FLAIR MR.
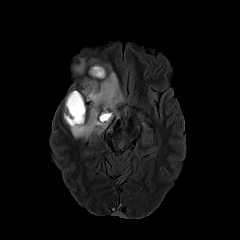
T1-weighted MR.
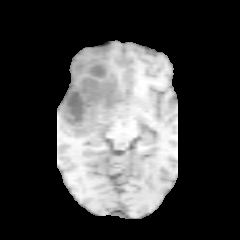
Post-contrast T1-weighted MR.
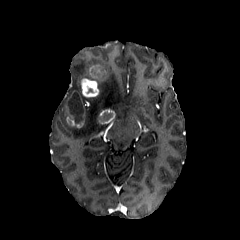
T2-weighted MRI.
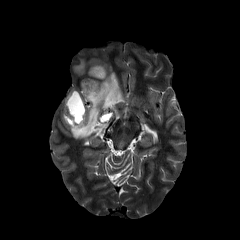
240x240.
The non-enhancing tumor core is bounded by bbox=[66, 92, 83, 115]. 4 enhancing tumor regions are located at bbox=[89, 65, 103, 78]; bbox=[65, 92, 85, 127]; bbox=[98, 109, 115, 124]; bbox=[81, 78, 99, 97]. 2 edema regions appear at bbox=[69, 58, 125, 140]; bbox=[73, 58, 86, 74].